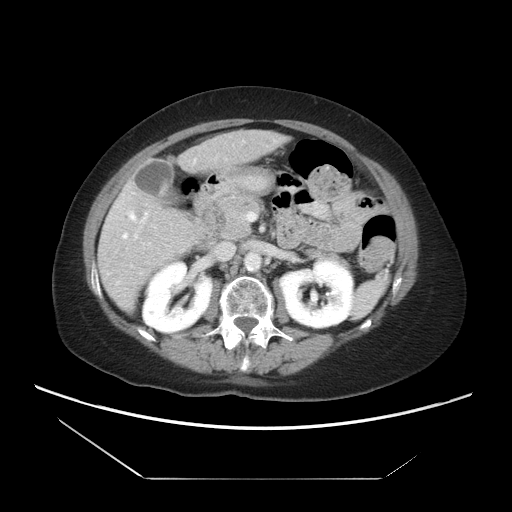
CT | Liver

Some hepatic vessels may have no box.
6 hepatic vessel regions appear at x1=116, y1=281, x2=119, y2=284; x1=194, y1=159, x2=195, y2=162; x1=140, y1=212, x2=148, y2=223; x1=123, y1=233, x2=127, y2=237; x1=129, y1=212, x2=135, y2=220; x1=134, y1=235, x2=137, y2=238.